FLAIR magnetic resonance.
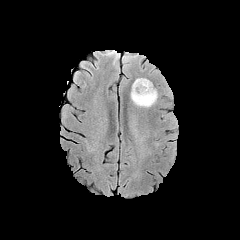
T1-weighted MR.
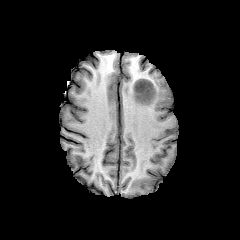
Post-contrast T1-weighted MR.
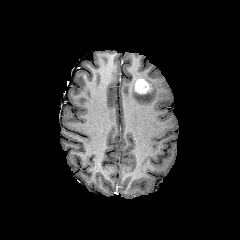
T2-weighted MR.
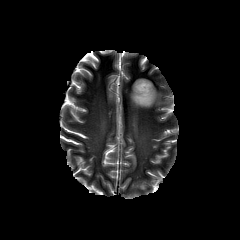
Brain
The non-enhancing tumor core lies within (139,83,152,95). The edema lies within (131,78,158,107). The enhancing tumor is bounded by (135,78,150,93).